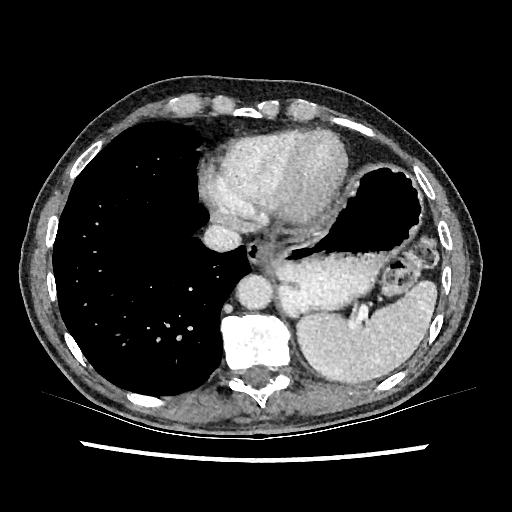

CT | 512x512
Liver = l=285, t=236, r=304, b=242.